Slice 444/733, CT slice 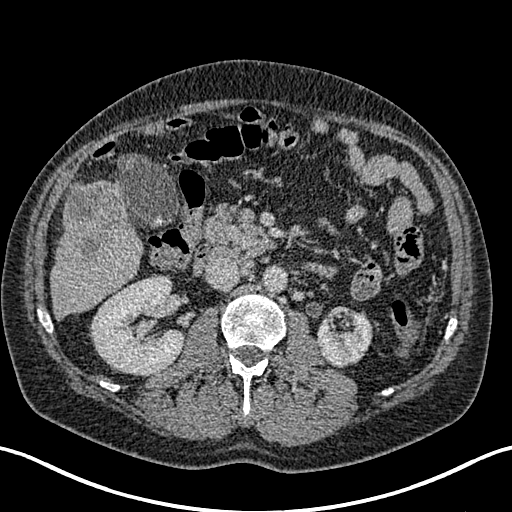
Segmented structures:
* focal liver lesion: (66, 184, 119, 261)
* liver: (50, 181, 141, 319)
* kidney: (92, 277, 183, 374), (318, 313, 370, 365)